CT image; Slice 103 of 134

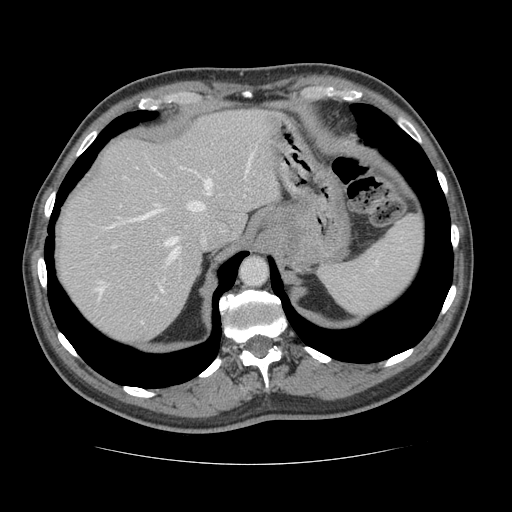
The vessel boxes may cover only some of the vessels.
Most prominent 15 of 16 hepatic vessel regions at <box>244,177,245,179</box>, <box>247,153,252,168</box>, <box>153,168,155,170</box>, <box>168,246,179,260</box>, <box>165,237,178,245</box>, <box>95,281,103,297</box>, <box>187,201,203,210</box>, <box>116,216,121,222</box>, <box>129,204,161,220</box>, <box>204,178,211,194</box>, <box>160,286,164,292</box>, <box>154,296,156,298</box>, <box>157,172,160,175</box>, <box>113,245,115,247</box>, <box>102,224,114,228</box>.